Image width 240 mm, Slice index 90, 240x240
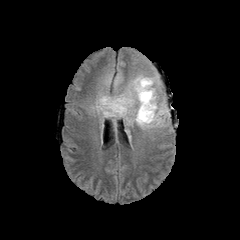
FLAIR MRI.
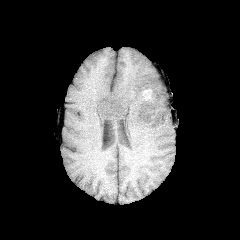
T1-weighted magnetic resonance.
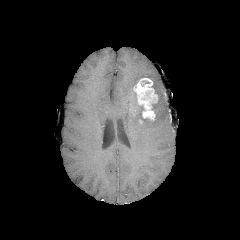
Post-contrast T1-weighted magnetic resonance of the same slice.
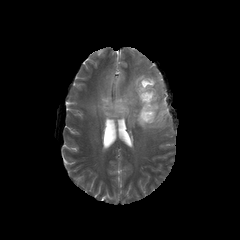
T2-weighted MR.
* non-enhancing tumor core: [144,76,157,93], [124,91,157,123]
* enhancing tumor: [133,78,157,119]
* edema: [91,70,170,133]